Image size 512x512, CT, Field of view 700x700 mm

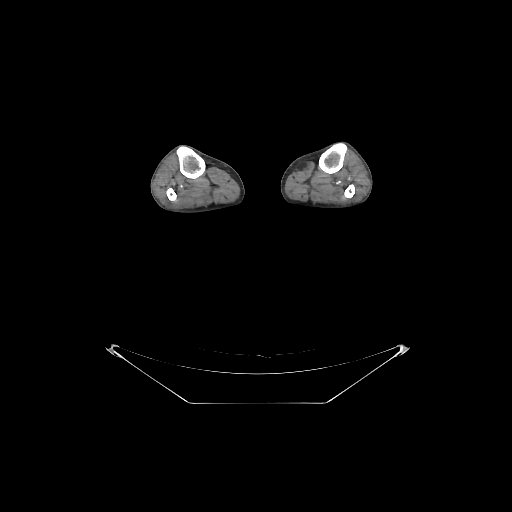

{"bone": ["344,184,354,197", "177,146,205,178", "166,188,176,200", "319,143,346,173"]}